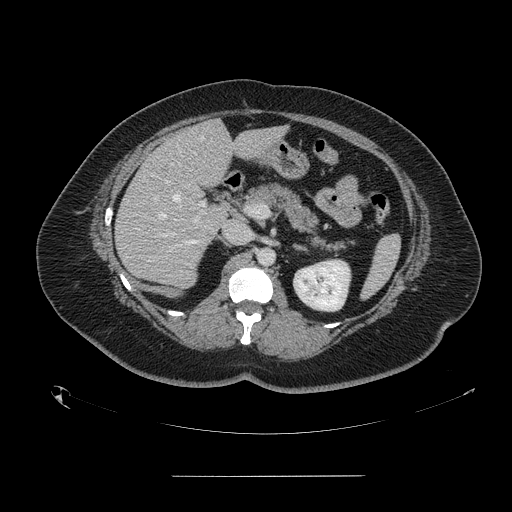
Abdomen. CT scan slice. Spleen: bounding box x1=362, y1=236, x2=399, y2=298.